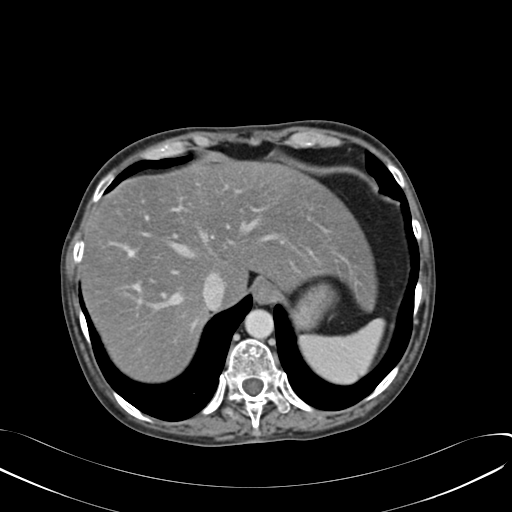

Image size 512x512 | CT
{"liver": ["region(82, 162, 375, 382)"]}